Image width 240 mm, Brain, 240x240 px
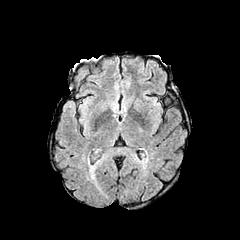
FLAIR MR.
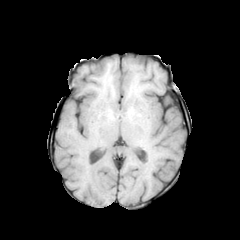
T1-weighted MRI.
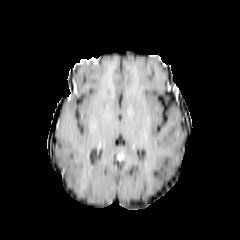
Post-contrast T1-weighted MR.
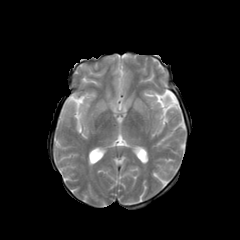
Same slice, T2-weighted MRI.
edema: (left=88, top=158, right=100, bottom=171)